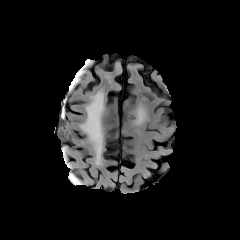
FLAIR magnetic resonance.
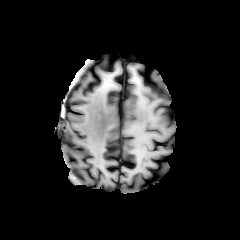
T1-weighted magnetic resonance of the same slice.
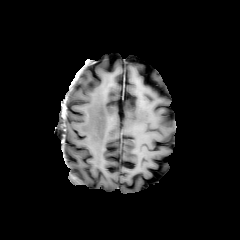
Same slice, post-contrast T1-weighted magnetic resonance.
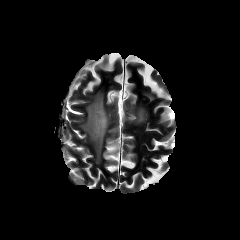
T2-weighted MRI.
The edema is at left=80, top=91, right=103, bottom=164.